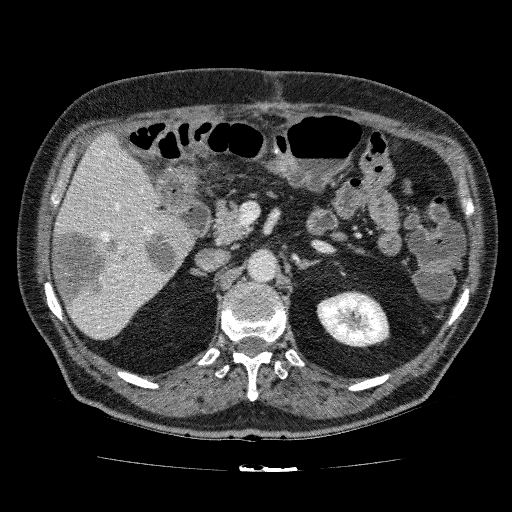 Computed tomography. Image size 512x512.

kidney:
  - (x1=317, y1=292, x2=388, y2=346)
focal_liver_lesion:
  - (x1=142, y1=230, x2=182, y2=278)
  - (x1=52, y1=228, x2=131, y2=308)
liver:
  - (x1=53, y1=131, x2=194, y2=339)